240x240 px; Slice 103 of 155
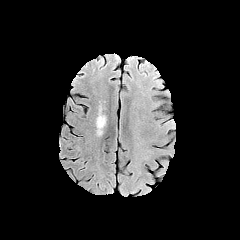
FLAIR MR image.
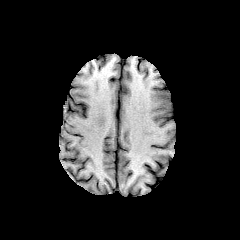
T1-weighted MRI.
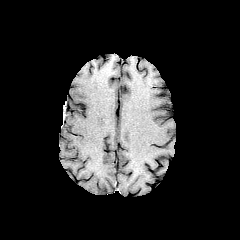
Post-contrast T1-weighted MR.
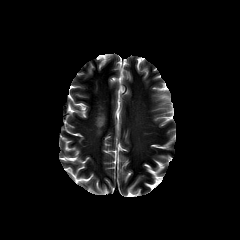
T2-weighted MR.
- edema: (left=96, top=108, right=106, bottom=127)